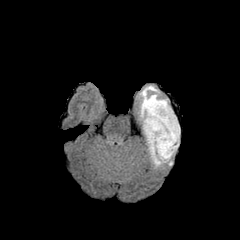
FLAIR magnetic resonance.
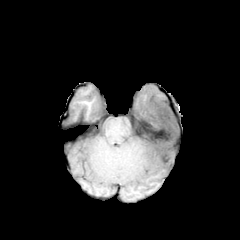
T1-weighted MR of the same slice.
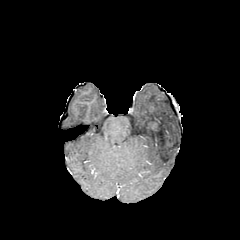
Post-contrast T1-weighted MR of the same slice.
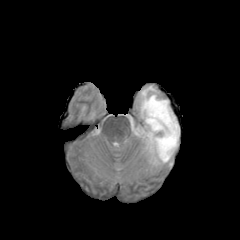
T2-weighted magnetic resonance of the same slice.
<segmentation>
  <non-enhancing_tumor_core>left=151, top=111, right=165, bottom=127</non-enhancing_tumor_core>
  <edema>left=137, top=85, right=179, bottom=167</edema>
</segmentation>